FLAIR MR.
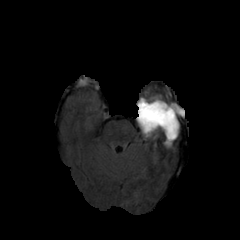
T1-weighted MR.
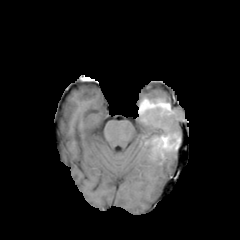
Post-contrast T1-weighted magnetic resonance.
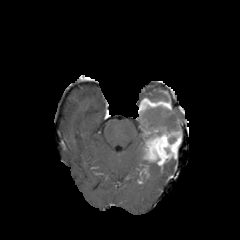
T2-weighted MR image.
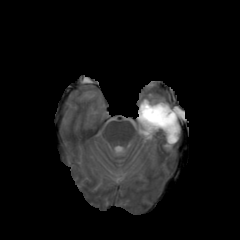
Brain.
Edema: bounding box 136,120,151,139; 171,104,183,129; 141,122,171,130.
Enhancing tumor: bounding box 138,98,171,118; 146,131,179,158.
Non-enhancing tumor core: bounding box 146,146,164,164; 136,106,180,145.